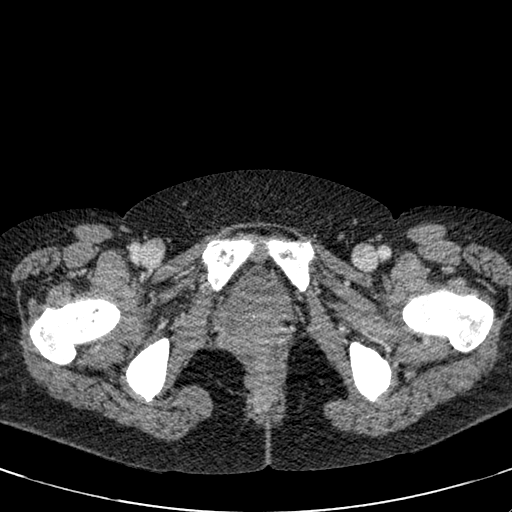
512x512. Pelvis. CT image.

Urinary bladder — box(214, 264, 292, 334).